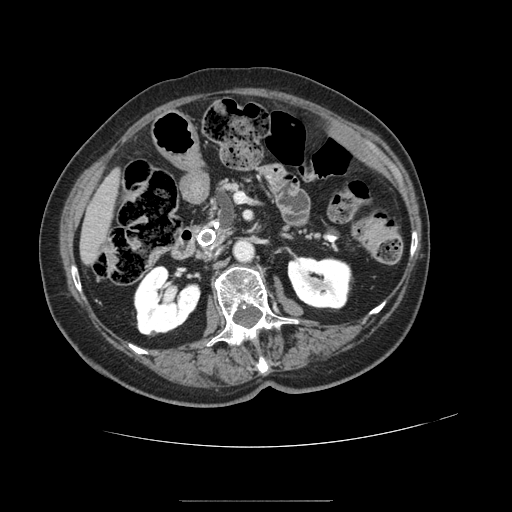
Abdomen. CT scan slice.
pancreas: box(197, 185, 235, 246)